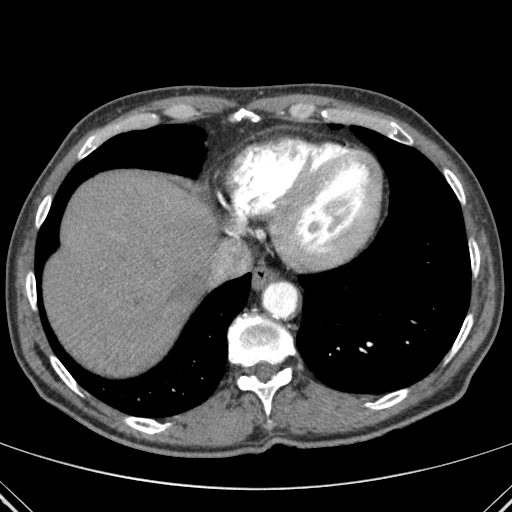
CT slice. lung:
  - bbox=[297, 126, 470, 393]
  - bbox=[36, 124, 250, 416]
  - bbox=[330, 124, 341, 128]
liver:
  - bbox=[44, 170, 216, 376]
bone:
  - bbox=[233, 108, 258, 121]
  - bbox=[36, 196, 50, 226]
  - bbox=[451, 315, 472, 354]
  - bbox=[50, 356, 80, 394]
  - bbox=[26, 272, 36, 309]
  - bbox=[365, 389, 407, 409]
  - bbox=[444, 169, 464, 203]
  - bbox=[78, 136, 98, 158]
  - bbox=[124, 417, 169, 433]
  - bbox=[383, 122, 412, 143]
  - bbox=[237, 368, 291, 415]
  - bbox=[228, 314, 294, 366]
  - bbox=[470, 241, 479, 274]